Abdomen, Slice 118 of 134, CT slice 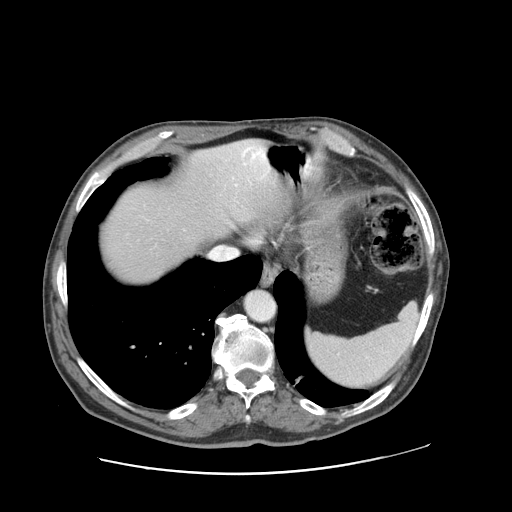
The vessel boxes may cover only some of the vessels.
Annotated regions:
* hepatic vessel: (left=267, top=166, right=267, bottom=170), (left=242, top=148, right=266, bottom=165)